FLAIR MR image.
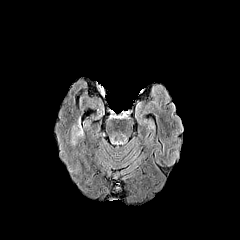
T1-weighted MR image.
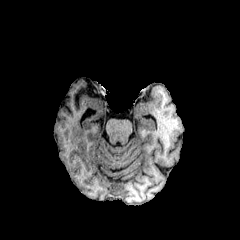
Post-contrast T1-weighted MR image.
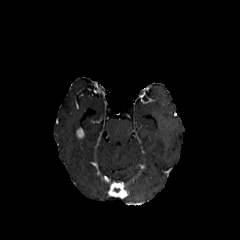
T2-weighted MR image.
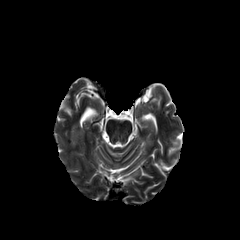
240x240 px
Enhancing tumor: (x1=76, y1=127, x2=84, y2=139).
Edema: (x1=71, y1=121, x2=81, y2=146).